Computed tomography | Image size 512x512 | Abdomen | Slice 6/54
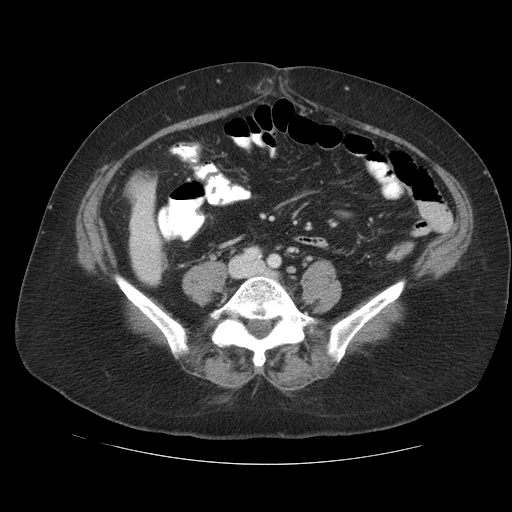

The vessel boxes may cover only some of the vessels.
The liver tumor is at l=130, t=180, r=144, b=192.